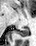

MRI.
The posterior hippocampus lies within left=12, top=28, right=28, bottom=36.